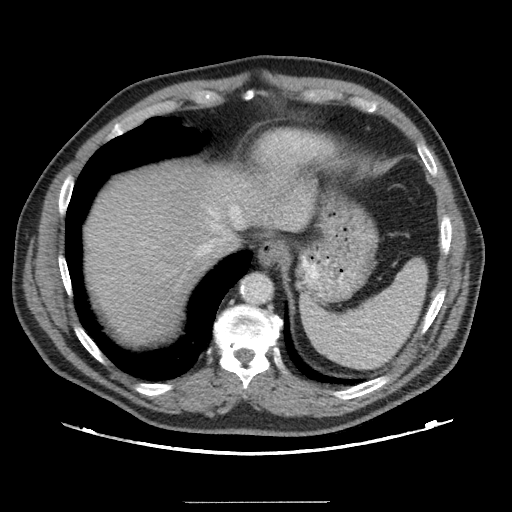

Liver, 512x512, CT image

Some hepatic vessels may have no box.
hepatic vessel: (210,221,221,229), (207,208,219,219), (196,239,214,255), (231,206,238,213)